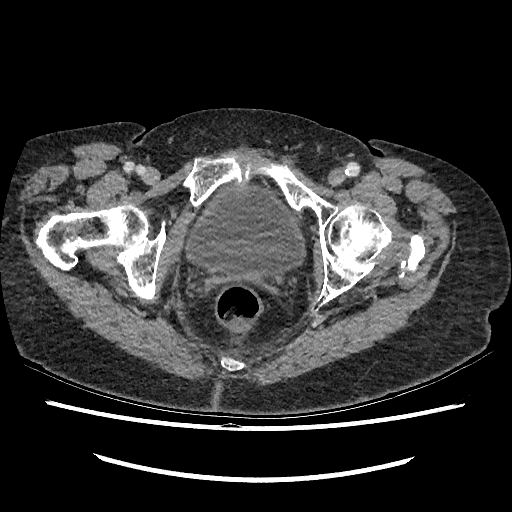 CT image
urinary bladder: 182,182,306,287